MRI; Heart; Slice index 33; Image width 400 mm

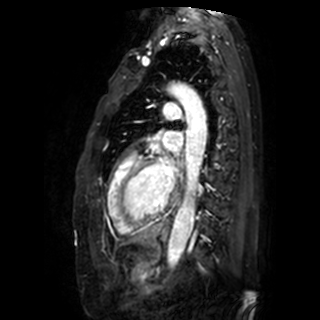
<segmentation>
  <left_atrium>region(159, 160, 173, 187); region(163, 132, 182, 150)</left_atrium>
</segmentation>